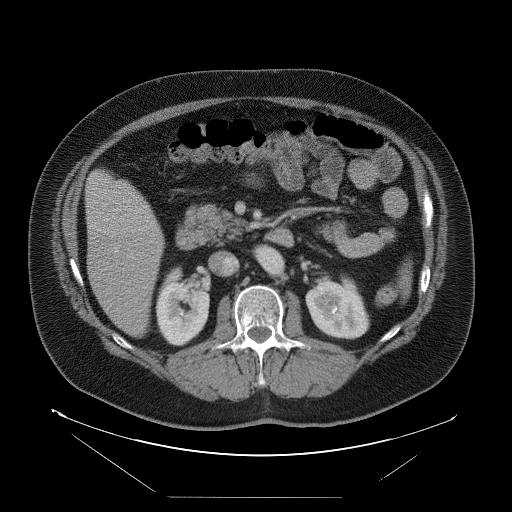 512x512. CT scan slice.

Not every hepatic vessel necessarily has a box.
<segmentation>
  <hepatic_vessel>(115,247,118,251), (105,218,108,221), (154,259,156,261), (144,222,156,229), (128,256,133,258)</hepatic_vessel>
</segmentation>